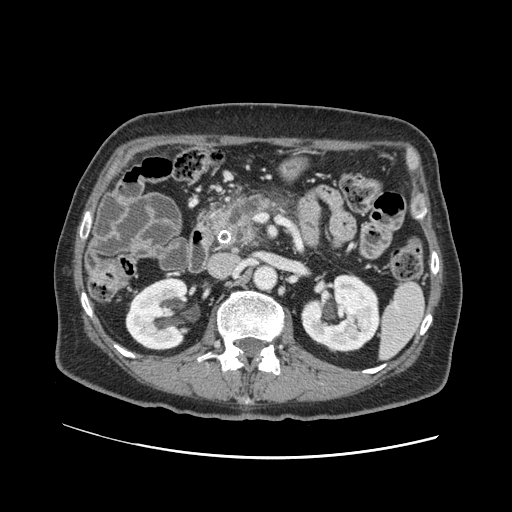 512x512 px; CT slice
The pancreas lies within <box>196,190,298,255</box>.